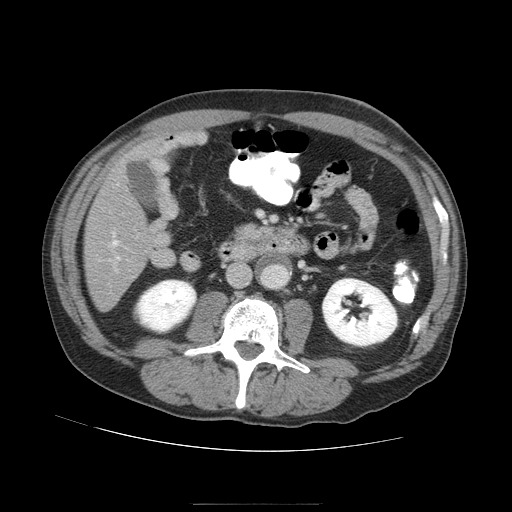
CT image
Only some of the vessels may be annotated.
hepatic vessel: 117:257:120:258, 113:231:115:237, 112:240:118:245